CT | Slice 461/836 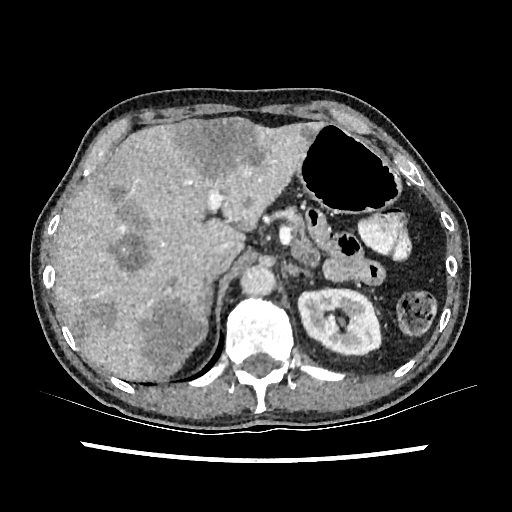

Hepatic lesion = bbox(173, 117, 269, 181); bbox(108, 185, 150, 274); bbox(241, 196, 253, 208); bbox(70, 300, 117, 340); bbox(299, 124, 316, 143); bbox(159, 279, 175, 290); bbox(140, 298, 205, 374).
Liver = bbox(55, 122, 325, 377).
Kidney = bbox(298, 289, 380, 358).